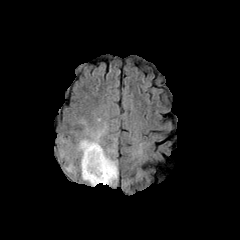
FLAIR MRI.
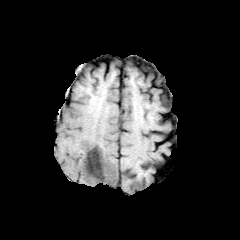
Same slice, T1-weighted MR.
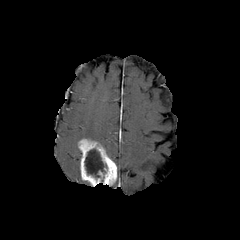
Post-contrast T1-weighted MRI.
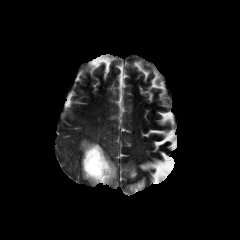
T2-weighted MR of the same slice.
Brain
The non-enhancing tumor core is bounded by (x1=84, y1=148, x2=107, y2=181). The enhancing tumor appears at (x1=77, y1=139, x2=116, y2=185). The edema is at (x1=57, y1=115, x2=118, y2=185).